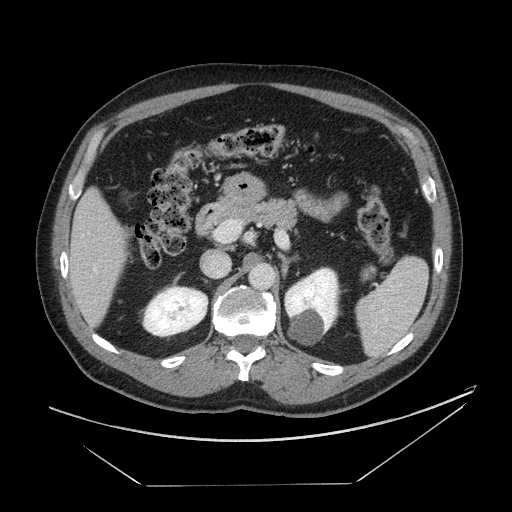
CT slice. The pancreas appears at <box>224,198,297,228</box>. The pancreatic tumor lies within <box>360,265,378,282</box>.